CT scan slice | Slice 40 of 88
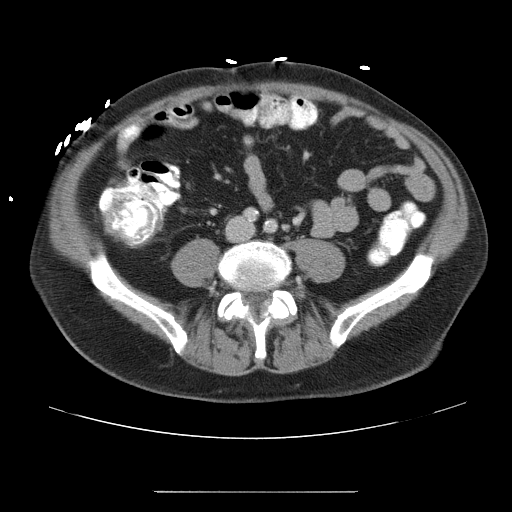
Colon tumor at 103,198,125,240.